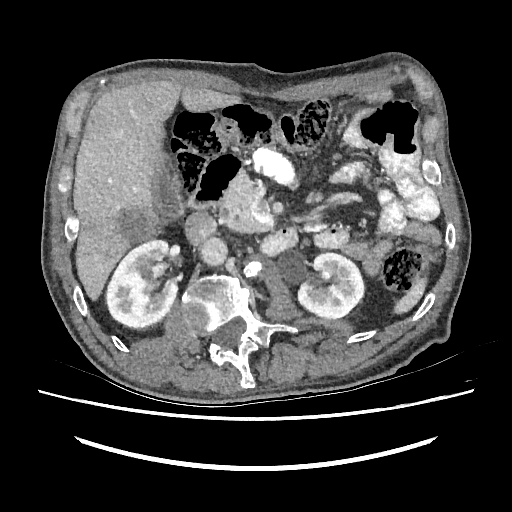
Computed tomography
<segmentation>
  <liver>box(74, 82, 239, 299)</liver>
  <kidney>box(107, 240, 177, 327); box(298, 253, 363, 318)</kidney>
  <liver_lesion>box(82, 221, 97, 233); box(111, 206, 157, 243)</liver_lesion>
</segmentation>